Image size 240x240, Brain
FLAIR MRI.
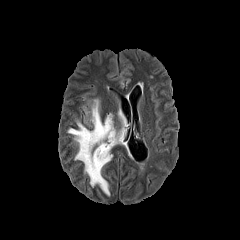
T1-weighted MR.
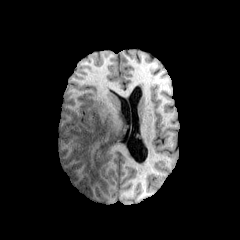
Post-contrast T1-weighted MRI.
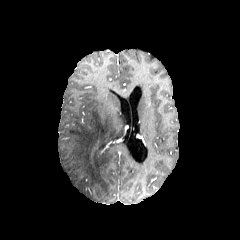
T2-weighted MR image.
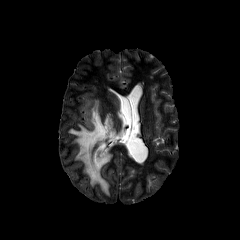
edema: 67, 98, 128, 196